Abdomen | 512x512 px | CT image

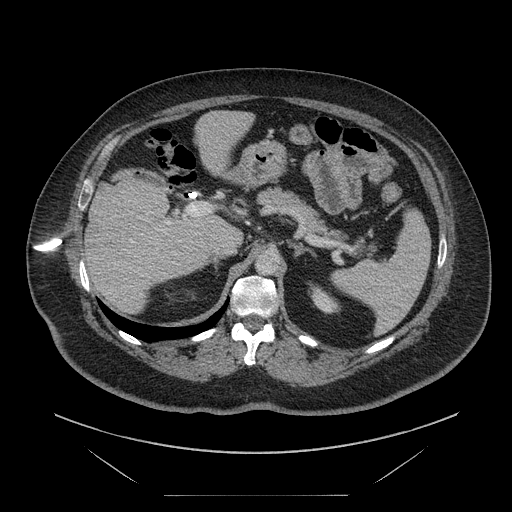 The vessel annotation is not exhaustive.
<segmentation>
  <hepatic_vessel>x1=166, y1=221, x2=171, y2=224; x1=184, y1=202, x2=211, y2=218</hepatic_vessel>
</segmentation>